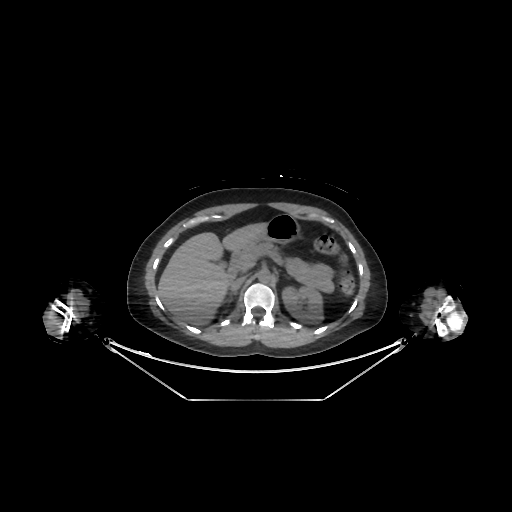

CT image
The kidney lies within region(282, 284, 324, 323). The liver is at region(156, 223, 278, 327).